CT slice. Liver.
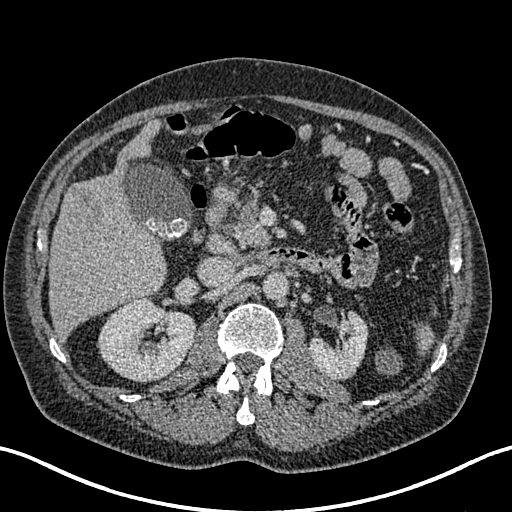
Hepatic lesion = l=68, t=185, r=103, b=222.
Liver = l=48, t=121, r=167, b=339.
Kidney = l=99, t=299, r=194, b=380; l=310, t=312, r=367, b=378.